MR image. 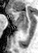

Anterior hippocampus: {"x1": 10, "y1": 9, "x2": 27, "y2": 26}.
Posterior hippocampus: {"x1": 19, "y1": 27, "x2": 27, "y2": 32}.